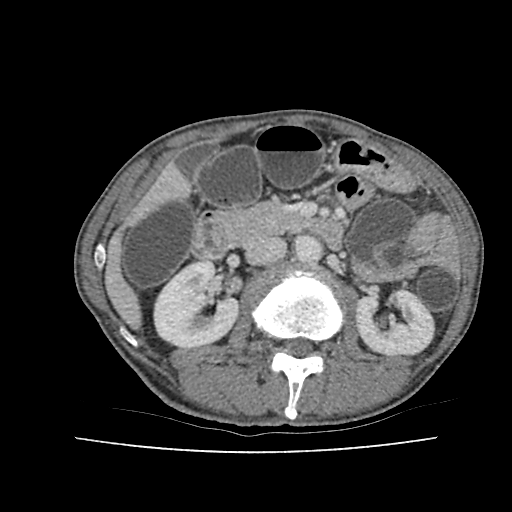

Liver. CT scan slice. 512x512 px. {"kidney": ["[357,291,433,354]", "[155,261,237,346]"], "liver": ["[131,168,184,221]", "[106,242,137,318]"]}